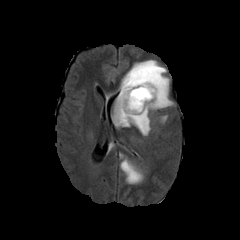
FLAIR MR image.
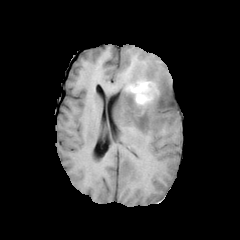
Same slice, T1-weighted MRI.
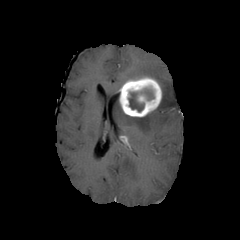
Post-contrast T1-weighted magnetic resonance.
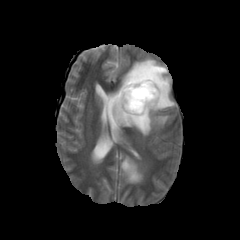
T2-weighted MR.
Head
Enhancing tumor: bounding box bbox(119, 76, 162, 117).
Edema: bounding box bbox(120, 59, 172, 109); bbox(120, 159, 142, 183); bbox(113, 93, 152, 135).
Non-enhancing tumor core: bounding box bbox(129, 92, 143, 111); bbox(141, 88, 153, 100).